CT
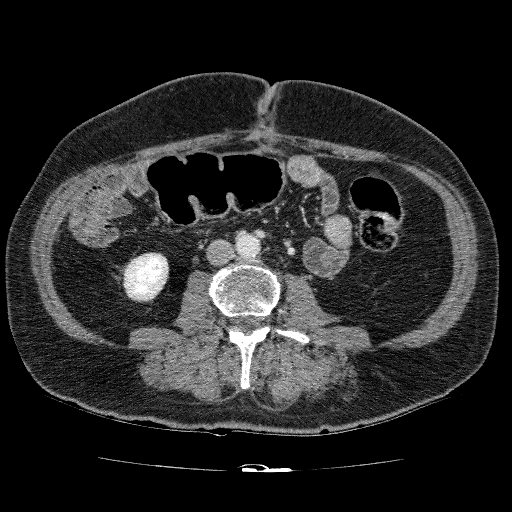
Kidney: bounding box box(123, 253, 168, 301).